Brain; Field of view 240 mm wide, 1.00 mm slice spacing
FLAIR MR image.
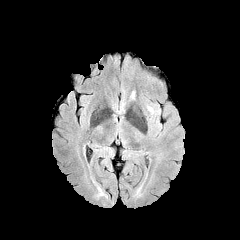
T1-weighted MRI.
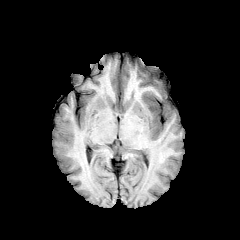
Post-contrast T1-weighted MR.
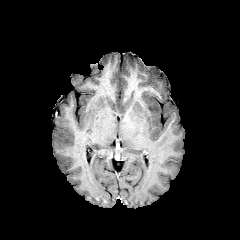
T2-weighted MR image.
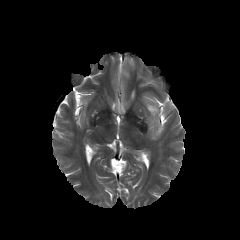
Annotated regions:
* edema: 147, 105, 160, 118